CT scan slice. Slice index 31. Liver. 512x512. 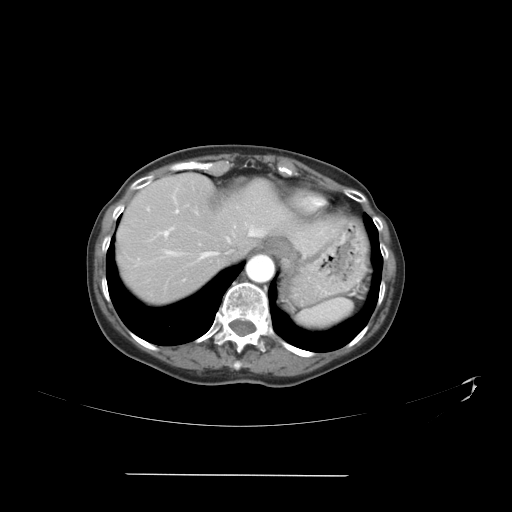 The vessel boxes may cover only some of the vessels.
hepatic vessel: [166,251,179,255], [201,252,216,258], [226,237,229,240], [175,210,178,212], [159,227,172,235], [249,227,264,235]